FLAIR MRI.
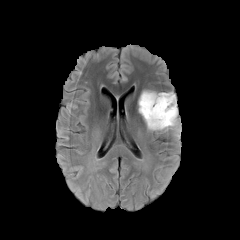
T1-weighted magnetic resonance.
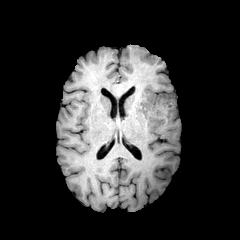
Post-contrast T1-weighted MR.
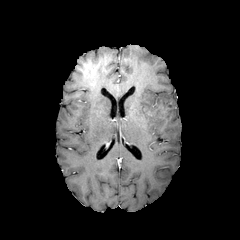
T2-weighted MRI.
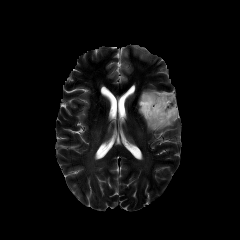
240x240 px, Head
Edema at bbox(138, 89, 179, 133).
Non-enhancing tumor core at bbox(143, 96, 175, 123).